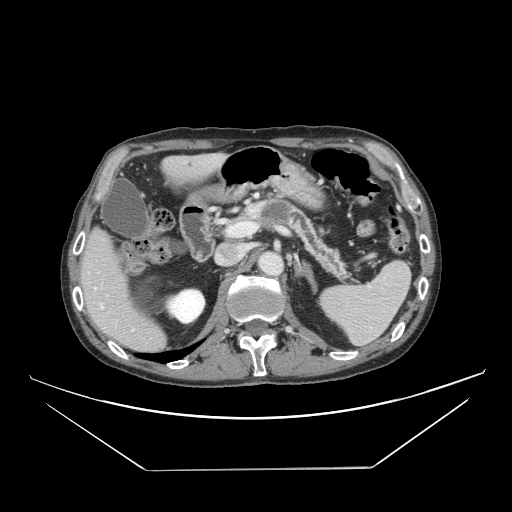

512x512. CT. {"pancreas": ["rect(234, 197, 352, 282)"], "pancreatic_tumor": ["rect(262, 202, 291, 220)"]}